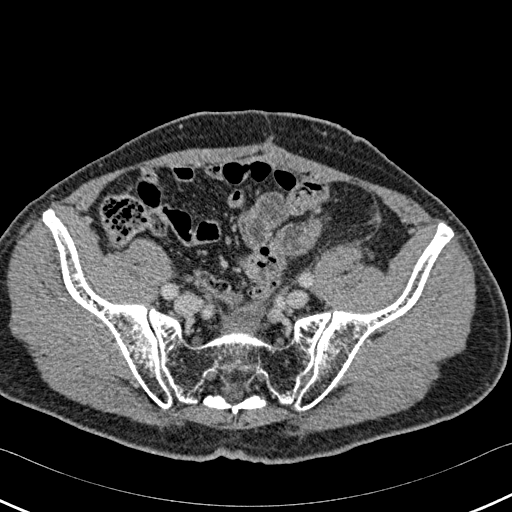 512x512. CT slice.
Bone — left=43, top=210, right=453, bottom=413.